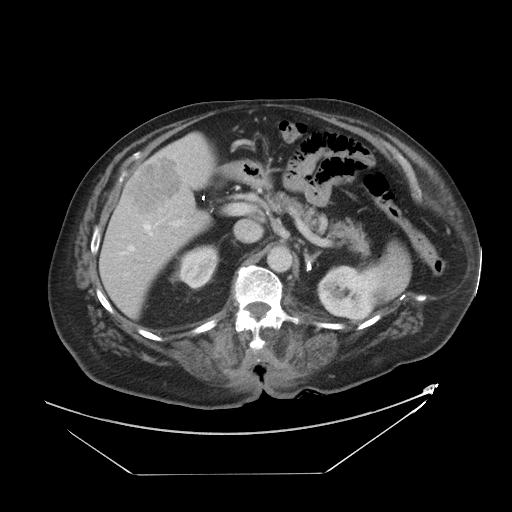
CT slice | 512x512 px | Abdomen
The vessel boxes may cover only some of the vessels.
The hepatic vessel lies within x1=170 y1=220 x2=183 y2=225. The liver tumor lies within x1=127 y1=155 x2=183 y2=216.